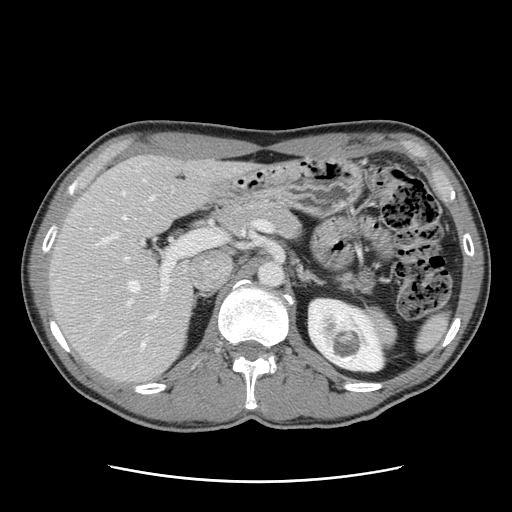

Abdomen. 512x512 px. CT slice.

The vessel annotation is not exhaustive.
Hepatic vessel — {"x1": 126, "y1": 300, "x2": 131, "y2": 304}, {"x1": 97, "y1": 316, "x2": 99, "y2": 317}, {"x1": 147, "y1": 314, "x2": 154, "y2": 318}, {"x1": 161, "y1": 272, "x2": 170, "y2": 292}, {"x1": 146, "y1": 334, "x2": 147, "y2": 336}, {"x1": 122, "y1": 192, "x2": 124, "y2": 194}, {"x1": 150, "y1": 196, "x2": 153, "y2": 199}, {"x1": 123, "y1": 216, "x2": 125, "y2": 218}, {"x1": 141, "y1": 239, "x2": 142, "y2": 243}, {"x1": 127, "y1": 281, "x2": 138, "y2": 291}, {"x1": 124, "y1": 257, "x2": 127, "y2": 260}, {"x1": 140, "y1": 343, "x2": 144, "y2": 349}, {"x1": 97, "y1": 233, "x2": 117, "y2": 244}.